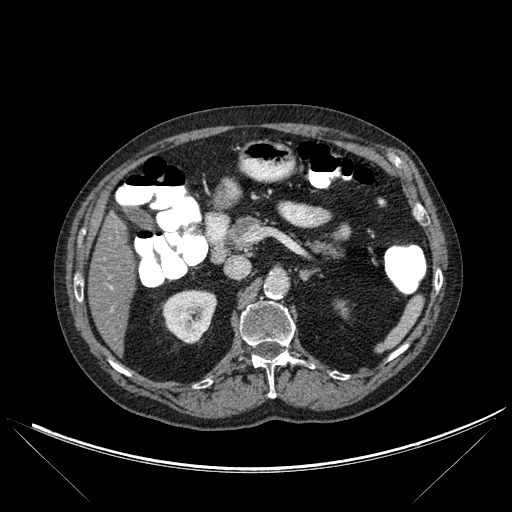
CT image, 512x512 px
The kidney is at 163 290 216 342. 8 bone regions appear at 435 270 442 290, 194 379 211 388, 389 344 407 359, 240 301 295 346, 330 371 348 379, 75 282 82 301, 252 350 298 397, 110 361 130 375. The liver is at 89 210 139 356.